Abdomen, CT 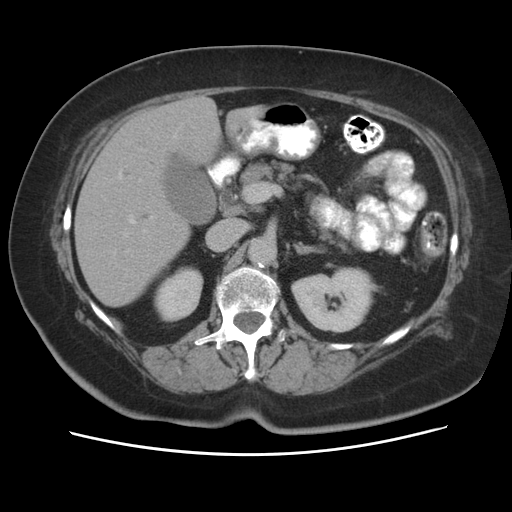 Segmented structures:
• pancreas: l=239, t=162, r=290, b=184